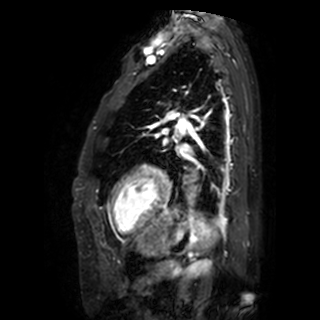 Heart | MRI

left atrium: (179,147,187,156)